CT image; 512x512 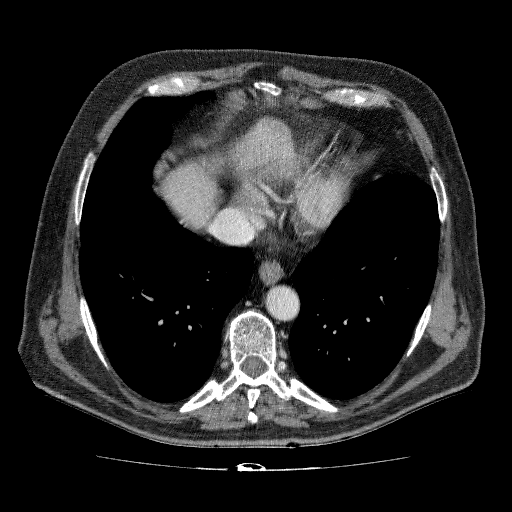
liver:
  - x1=161 y1=154 x2=225 y2=228
  - x1=228 y1=118 x2=292 y2=173